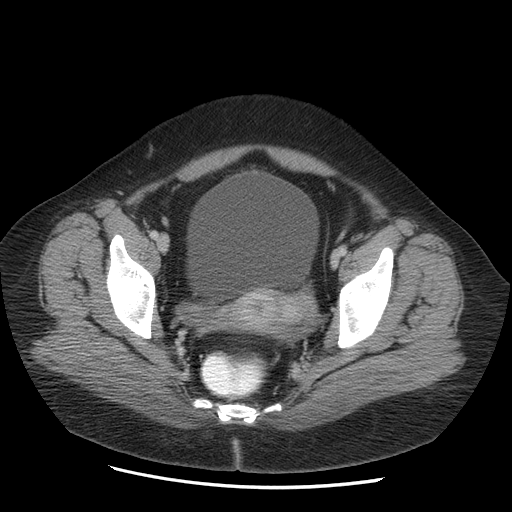

Lower abdomen | CT slice
Urinary bladder: bounding box (left=188, top=175, right=316, bottom=297).